CT; Slice 402/811; Field of view 387 mm wide, 0.80 mm slice spacing; Abdomen 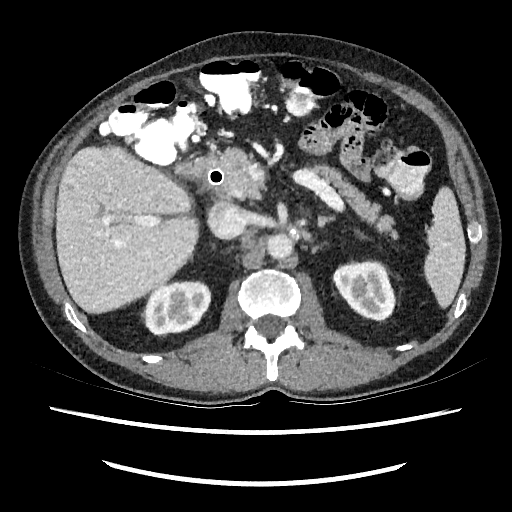

2 kidney regions are located at bbox(146, 283, 209, 333); bbox(334, 263, 394, 319). The liver is at bbox(56, 148, 198, 312).